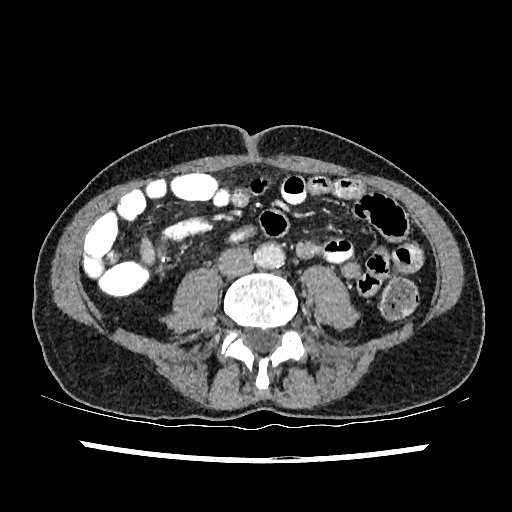
Liver. CT. Image size 512x512. Annotated regions:
• liver: (141,240,153,261)